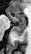 Hippocampus. Image size 31x54. MRI. posterior_hippocampus:
  - box=[12, 23, 26, 36]
anterior_hippocampus:
  - box=[7, 12, 25, 23]